Head | 240x240
FLAIR magnetic resonance.
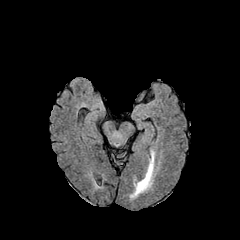
T1-weighted MRI.
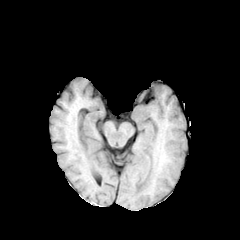
Post-contrast T1-weighted MR image.
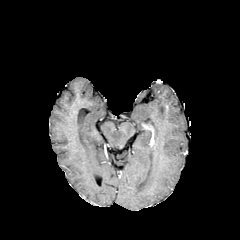
T2-weighted magnetic resonance.
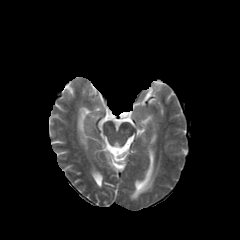
• edema: bbox(131, 151, 154, 197)